Liver; CT slice 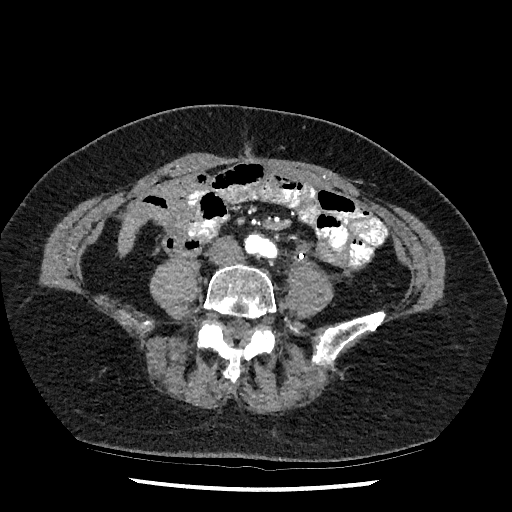

{"liver": ["118, 205, 146, 253"]}